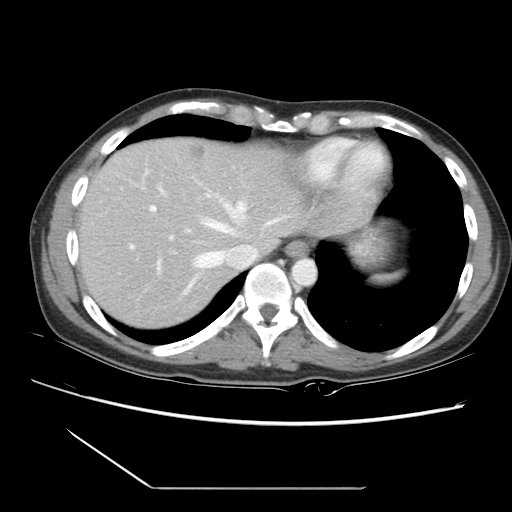
512x512 px, Abdomen, CT slice
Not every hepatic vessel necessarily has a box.
hepatic_vessel:
  - rect(263, 216, 288, 229)
  - rect(202, 218, 237, 236)
  - rect(171, 252, 174, 253)
  - rect(169, 236, 173, 240)
  - rect(192, 177, 247, 224)
  - rect(136, 170, 148, 189)
  - rect(149, 205, 156, 212)
  - rect(158, 184, 165, 195)
  - rect(186, 230, 190, 232)
  - rect(130, 245, 135, 249)
  - rect(193, 245, 257, 268)
  - rect(183, 275, 198, 295)
  - rect(157, 259, 160, 273)
  - rect(129, 181, 134, 184)
liver_tumor:
  - rect(189, 144, 204, 157)